Image size 512x512. Slice index 26. CT scan slice.
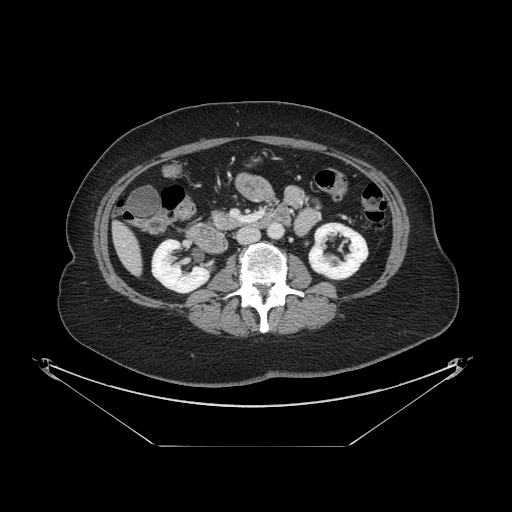
Findings:
* pancreas: (x1=213, y1=211, x2=242, y2=230)